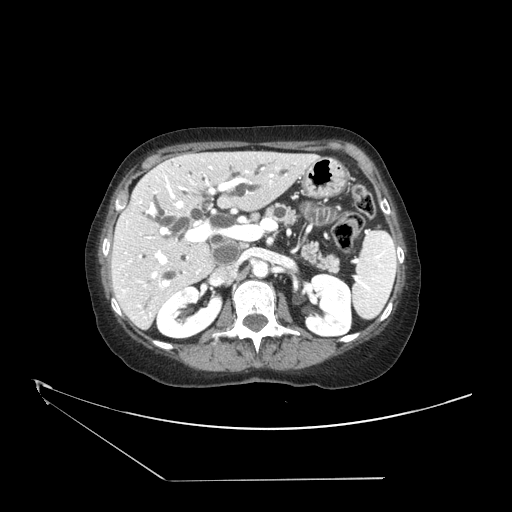

CT.

pancreas:
  - [x1=302, y1=242, x2=338, y2=272]
  - [x1=266, y1=204, x2=296, y2=225]